Slice 97 of 155; Image width 240 mm; 240x240; Brain
FLAIR MR image.
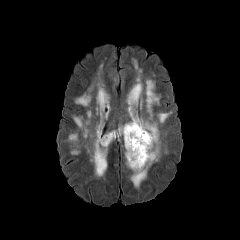
T1-weighted MR image.
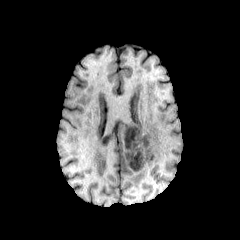
Post-contrast T1-weighted MRI.
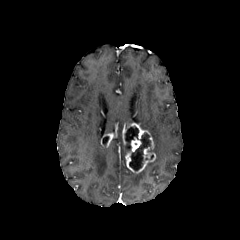
T2-weighted magnetic resonance.
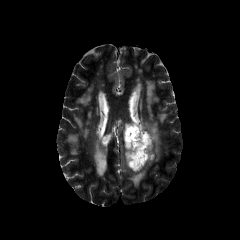
Enhancing tumor at bbox=[122, 123, 155, 173]; bbox=[103, 133, 117, 147].
Edema at bbox=[145, 78, 160, 119]; bbox=[73, 116, 88, 139]; bbox=[90, 121, 107, 179]; bbox=[75, 94, 90, 106]; bbox=[68, 134, 78, 146]; bbox=[96, 81, 109, 118]; bbox=[126, 60, 161, 161]; bbox=[158, 112, 172, 123]; bbox=[129, 163, 152, 188].
Non-enhancing tumor core at bbox=[102, 135, 109, 146]; bbox=[124, 127, 139, 152]; bbox=[129, 132, 150, 171].